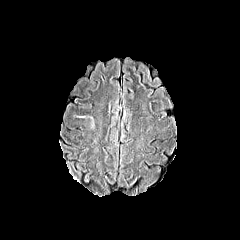
FLAIR MR.
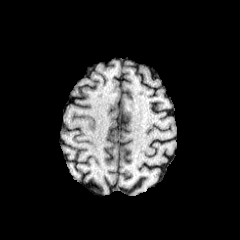
T1-weighted MRI.
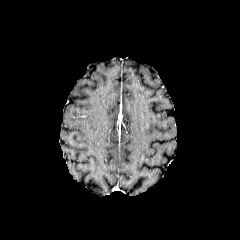
Post-contrast T1-weighted MRI of the same slice.
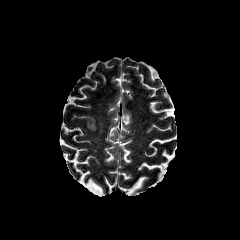
T2-weighted MR image of the same slice.
Brain; 240x240
Segmented structures:
* edema: 80,116,95,129